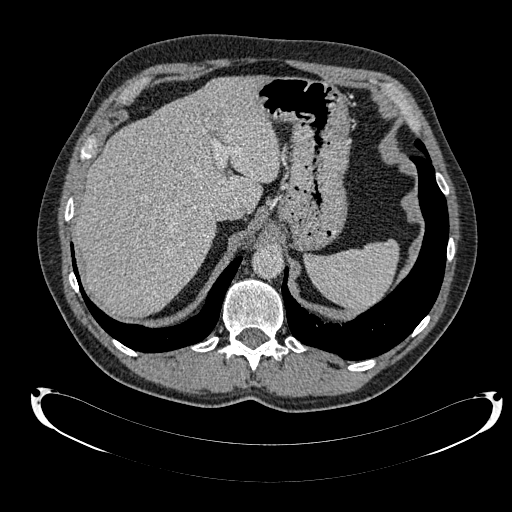

Computed tomography
* liver: rect(75, 76, 280, 316)